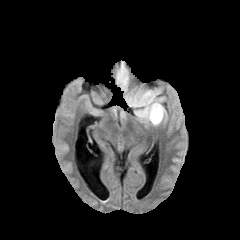
FLAIR magnetic resonance.
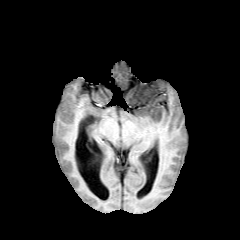
T1-weighted magnetic resonance.
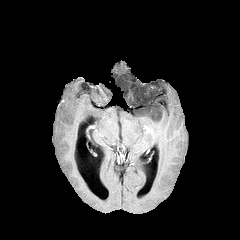
Same slice, post-contrast T1-weighted magnetic resonance.
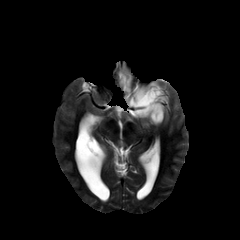
T2-weighted MRI.
Brain; 240x240 px
<segmentation>
  <edema>(123,88,134,108), (113,105,126,116), (115,62,130,90), (133,104,166,127)</edema>
  <non-enhancing_tumor_core>(132,83,164,121)</non-enhancing_tumor_core>
</segmentation>